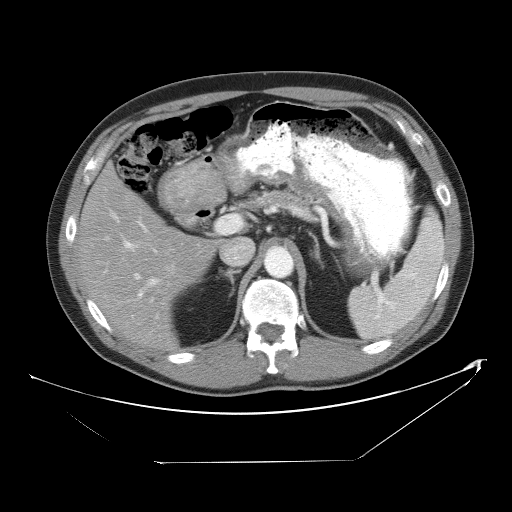

CT image | Abdomen
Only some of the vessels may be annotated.
Hepatic vessel — 110:212:118:221, 134:273:140:278, 105:236:109:239, 167:265:173:269, 156:314:157:317, 139:290:142:293, 149:285:152:285, 137:218:141:223, 133:244:136:248, 150:298:153:301, 123:238:126:246, 153:248:156:252, 147:279:152:284, 145:230:147:231.